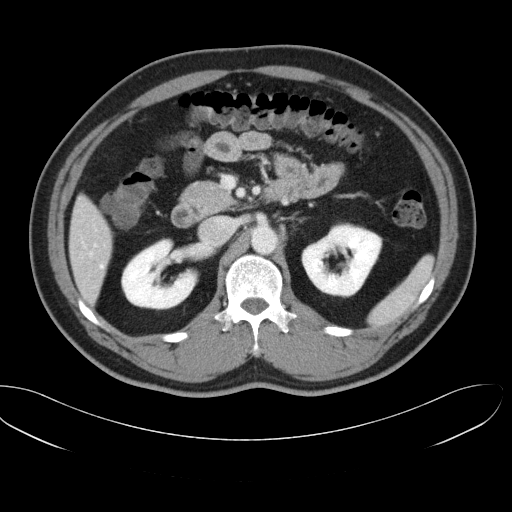
Computed tomography

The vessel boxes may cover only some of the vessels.
hepatic vessel: region(95, 228, 97, 231); region(94, 244, 96, 246); region(88, 252, 91, 255); region(82, 242, 86, 248); region(99, 264, 102, 267)